Brain
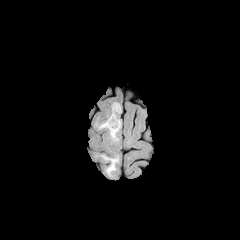
FLAIR MR.
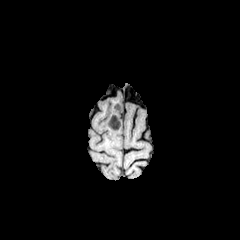
T1-weighted magnetic resonance.
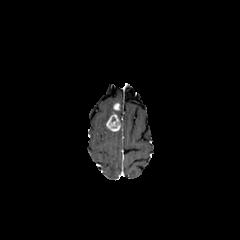
Post-contrast T1-weighted magnetic resonance.
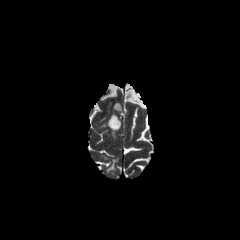
T2-weighted MR image.
Edema at rect(105, 157, 118, 172); rect(109, 131, 117, 140).
Enhancing tumor at rect(106, 112, 121, 131).